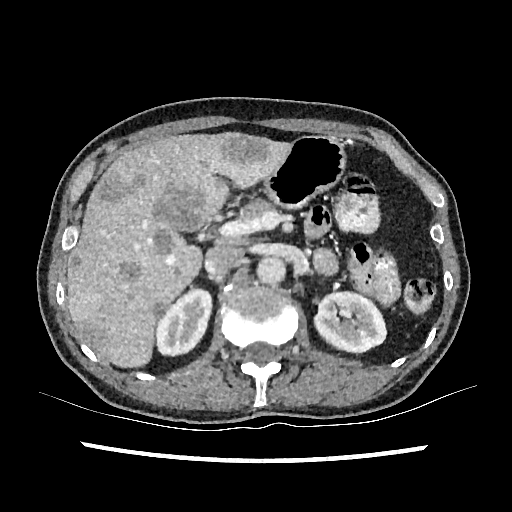

Image size 512x512; Abdomen; CT slice
{"kidney": ["x1=315, y1=292, x2=386, y2=352", "x1=156, y1=290, x2=211, y2=357"], "hepatic_lesion": ["x1=79, y1=320, x2=106, y2=347", "x1=132, y1=174, x2=145, y2=186", "x1=97, y1=172, x2=127, y2=203", "x1=218, y1=134, x2=271, y2=167", "x1=153, y1=228, x2=174, y2=254", "x1=153, y1=187, x2=204, y2=230", "x1=152, y1=302, x2=166, y2=317", "x1=69, y1=255, x2=81, y2=269", "x1=119, y1=262, x2=140, y2=281"], "liver": ["x1=67, y1=132, x2=289, y2=367"]}